Computed tomography 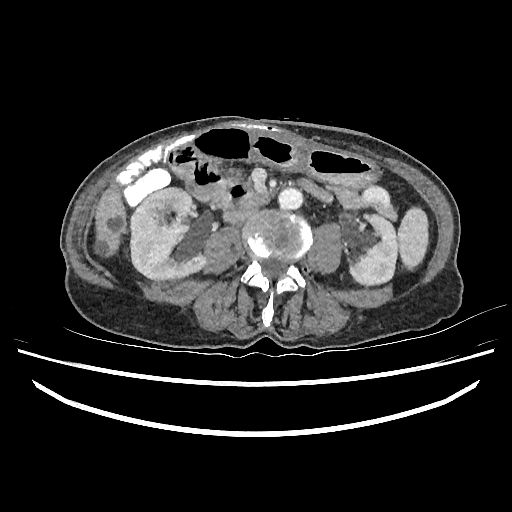

Focal liver lesion = (left=97, top=241, right=106, bottom=256), (left=110, top=217, right=122, bottom=230).
Liver = (left=96, top=185, right=125, bottom=256).
Kidney = (left=350, top=215, right=397, bottom=284), (left=131, top=188, right=205, bottom=279).